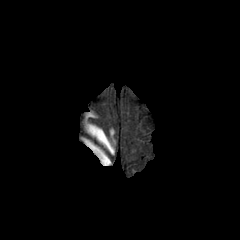
FLAIR MR image.
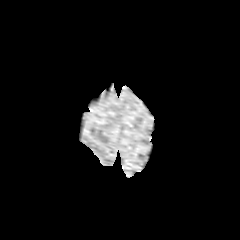
T1-weighted magnetic resonance.
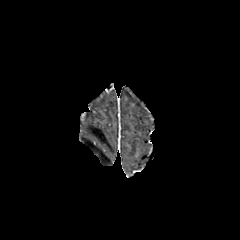
Post-contrast T1-weighted MRI.
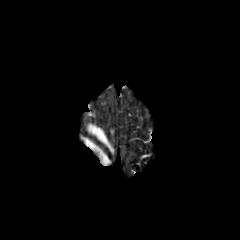
T2-weighted magnetic resonance.
Edema — 86:124:114:154, 82:138:111:165.